240x240 px
FLAIR MRI.
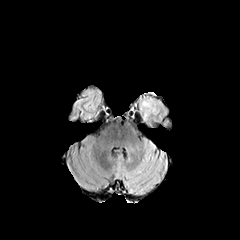
T1-weighted MRI.
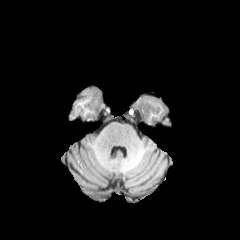
Post-contrast T1-weighted magnetic resonance.
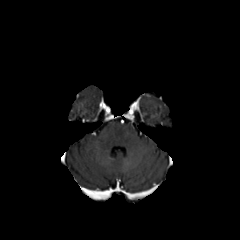
T2-weighted magnetic resonance.
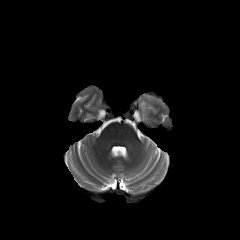
edema: 139, 96, 160, 123